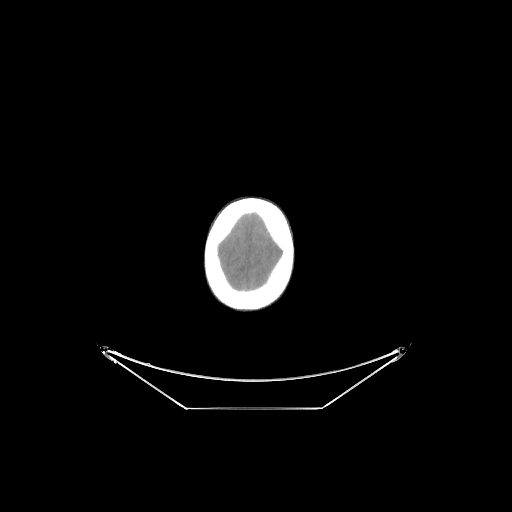

Head. CT image. 512x512.

<segmentation>
  <bone>bbox(205, 198, 293, 309)</bone>
  <brain>bbox(218, 213, 282, 290)</brain>
</segmentation>